512x512 px; CT scan slice; Abdomen; Field of view 439x439 mm

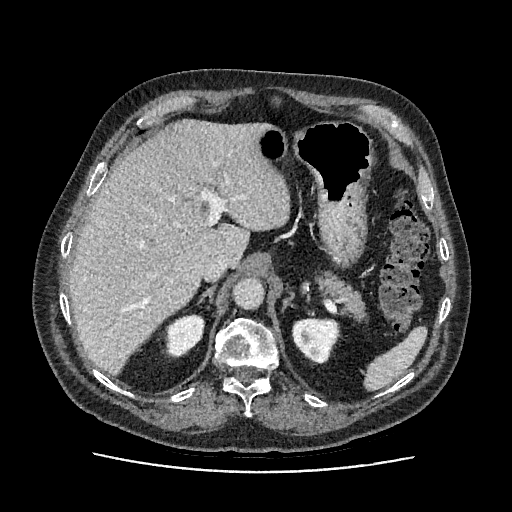

Annotated regions:
- kidney: region(168, 316, 203, 354); region(293, 319, 337, 362)
- liver: region(70, 119, 289, 374)